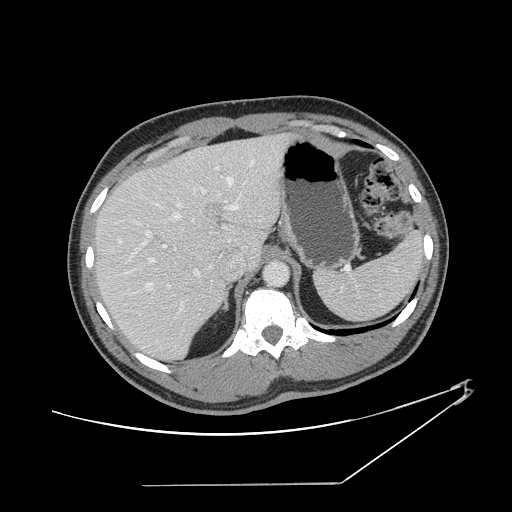 CT scan slice

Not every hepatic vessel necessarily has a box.
The largest 15 hepatic vessel regions (of 25) are bounded by 146:283:153:289, 199:187:205:192, 195:270:199:276, 140:242:146:246, 170:213:180:219, 127:270:133:273, 179:299:186:311, 177:203:181:207, 146:231:150:236, 227:177:233:185, 250:160:254:165, 225:193:240:209, 215:166:219:169, 149:258:154:262, 125:248:138:263.